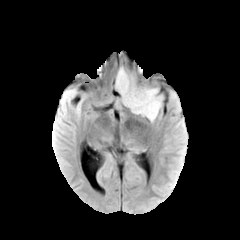
FLAIR magnetic resonance.
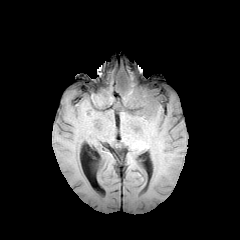
Same slice, T1-weighted MR image.
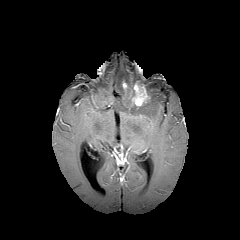
Post-contrast T1-weighted magnetic resonance.
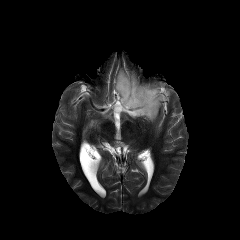
Same slice, T2-weighted magnetic resonance.
Head | Image size 240x240
Enhancing tumor — <box>122,81,149,106</box>.
Edema — <box>140,84,163,121</box>, <box>114,101,127,111</box>, <box>115,67,141,88</box>.
Non-enhancing tumor core — <box>116,75,157,115</box>.